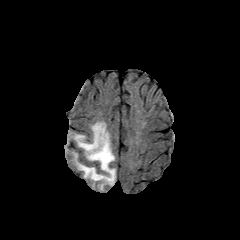
FLAIR MR image.
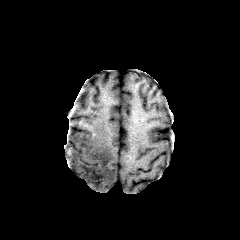
Same slice, T1-weighted MRI.
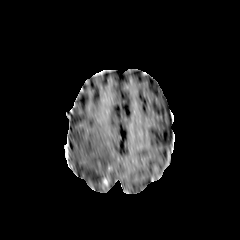
Post-contrast T1-weighted MR image.
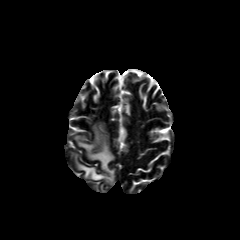
T2-weighted MR image.
240x240 px
The edema is bounded by box=[72, 122, 115, 190].